Brain. 240x240 px. Slice index 126.
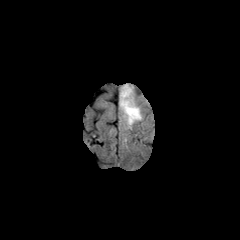
FLAIR magnetic resonance.
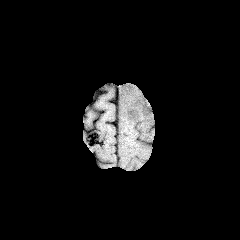
T1-weighted MR image.
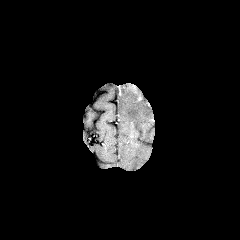
Post-contrast T1-weighted magnetic resonance of the same slice.
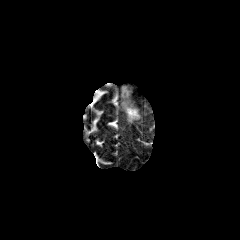
T2-weighted MR image.
Edema — l=119, t=84, r=143, b=125.